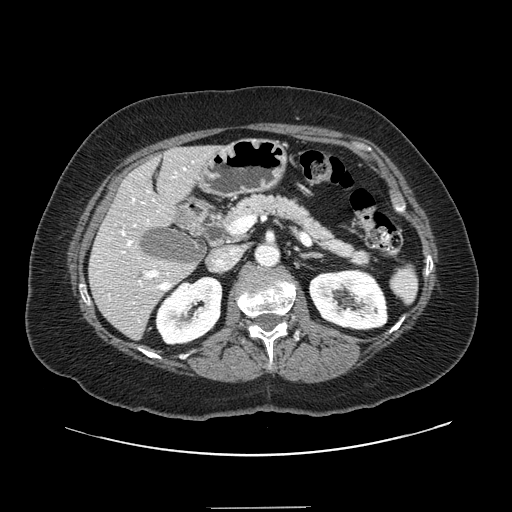
Image size 512x512 | Abdomen | Computed tomography
Pancreas at bbox(222, 193, 370, 268).